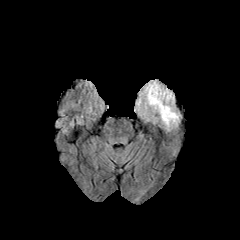
FLAIR MR.
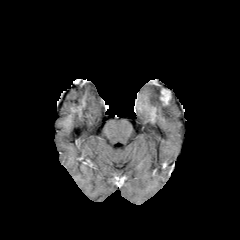
Same slice, T1-weighted MR.
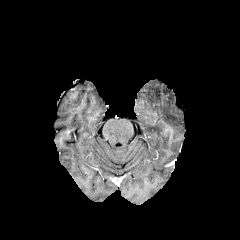
Post-contrast T1-weighted MR image.
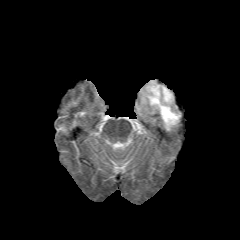
T2-weighted MRI of the same slice.
Brain
Edema at (134, 80, 181, 130).